FLAIR MRI.
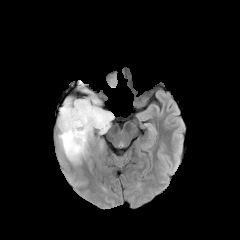
T1-weighted MR.
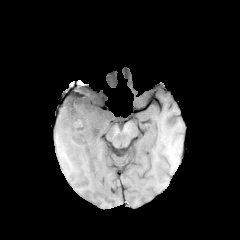
Post-contrast T1-weighted MR.
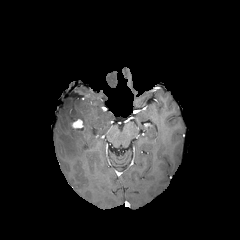
T2-weighted magnetic resonance.
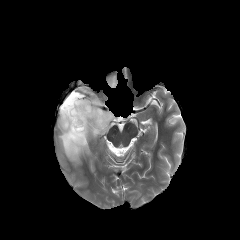
Image size 240x240.
* edema: <bbox>74, 89, 91, 99</bbox>, <bbox>58, 96, 113, 164</bbox>
* non-enhancing tumor core: <bbox>66, 92, 105, 133</bbox>
* enhancing tumor: <bbox>72, 119, 83, 128</bbox>